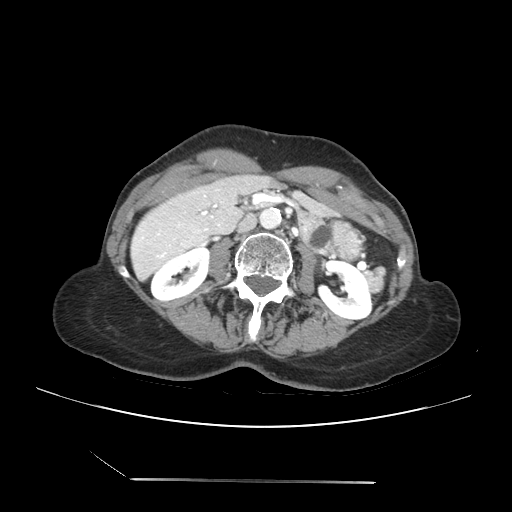
Abdomen. Computed tomography.
pancreatic tumor: box(310, 226, 330, 248) | pancreas: box(297, 210, 335, 258)